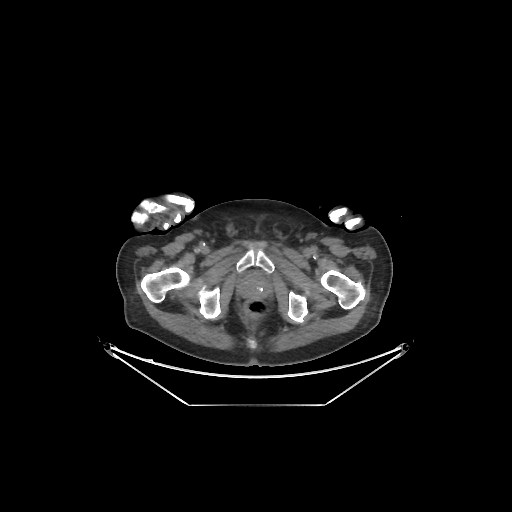 CT image.

Bone = bbox=[132, 212, 147, 223]; bbox=[141, 266, 189, 302]; bbox=[320, 269, 365, 308]; bbox=[345, 218, 360, 228]; bbox=[174, 213, 180, 222]; bbox=[288, 291, 307, 322]; bbox=[198, 285, 220, 318]; bbox=[141, 200, 166, 212]; bbox=[330, 208, 346, 222]; bbox=[166, 195, 193, 211]; bbox=[236, 249, 274, 272].